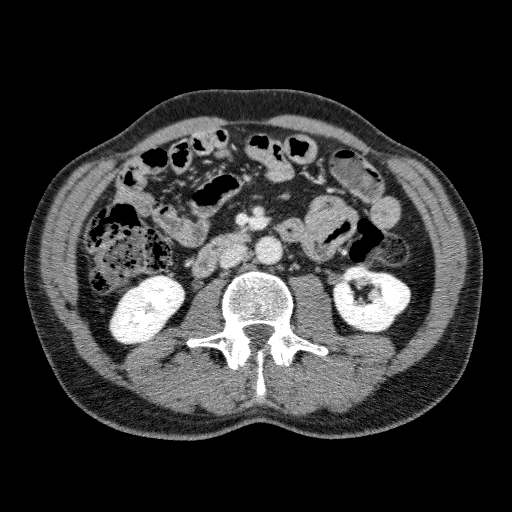 CT. Abdomen. Image size 512x512. - kidney: 334 267 409 331, 111 276 183 343